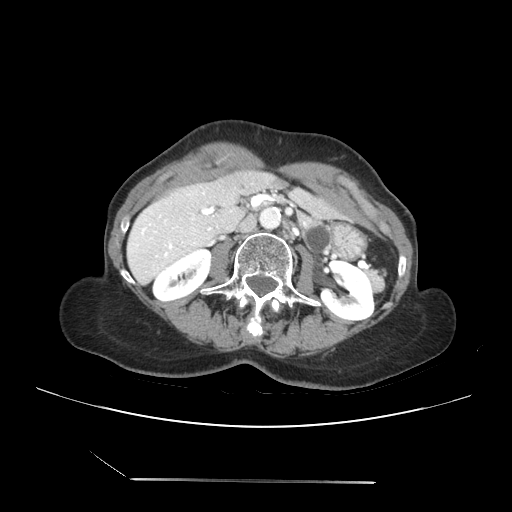

CT slice
* pancreas: x1=296, y1=211, x2=333, y2=254
* pancreatic tumor: x1=306, y1=225, x2=330, y2=252